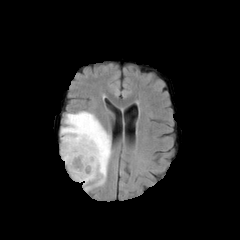
FLAIR MR.
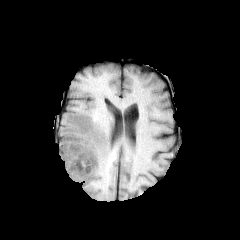
T1-weighted MRI of the same slice.
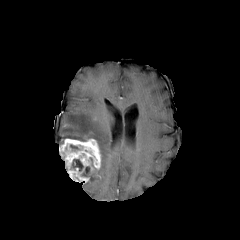
Post-contrast T1-weighted MR of the same slice.
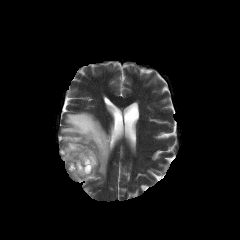
Same slice, T2-weighted magnetic resonance.
240x240, Head
non-enhancing tumor core: box(74, 159, 82, 170) | enhancing tumor: box(59, 137, 101, 182) | edema: box(61, 111, 110, 185)